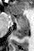 MRI slice.
Annotated regions:
• posterior hippocampus: 12:25:29:39
• anterior hippocampus: 13:15:27:24